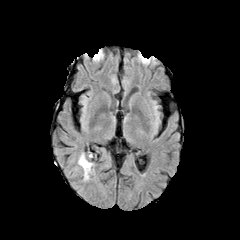
FLAIR MR.
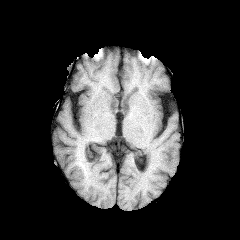
T1-weighted MRI.
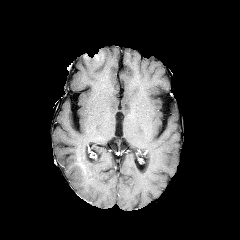
Same slice, post-contrast T1-weighted MR.
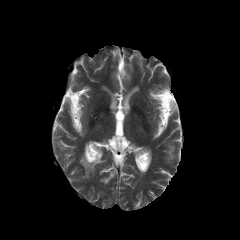
T2-weighted MRI of the same slice.
The edema is located at box=[79, 152, 94, 179].